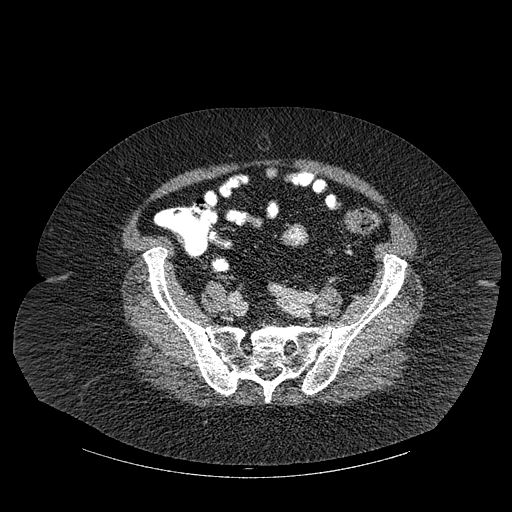
CT image
Bone at region(143, 247, 406, 402).